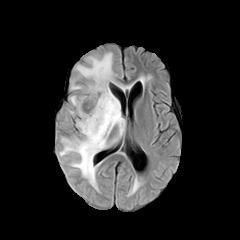
FLAIR MRI.
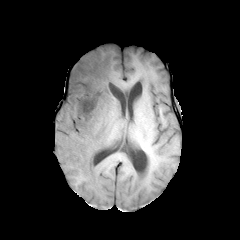
T1-weighted magnetic resonance of the same slice.
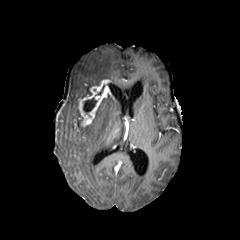
Post-contrast T1-weighted MRI.
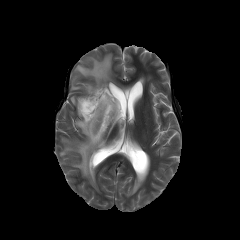
T2-weighted MR.
Annotated regions:
- non-enhancing tumor core: 82, 98, 96, 113; 95, 102, 103, 117
- enhancing tumor: 78, 79, 110, 126
- edema: 72, 53, 112, 95; 59, 94, 125, 188; 71, 96, 83, 126